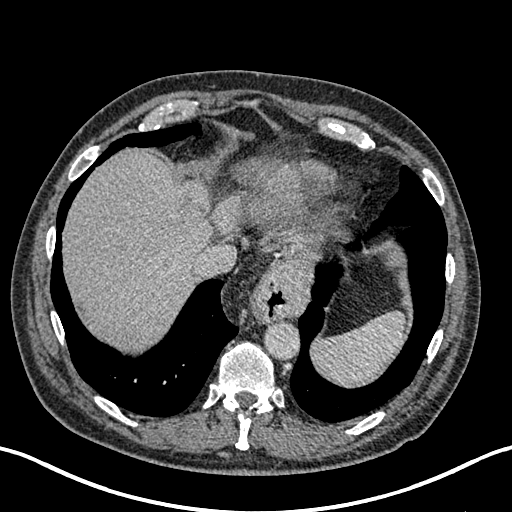 CT scan slice; Liver

• liver lesion: <bbox>177, 194, 209, 221</bbox>
• liver: <bbox>212, 194, 240, 232</bbox>, <bbox>62, 149, 212, 348</bbox>